Slice 147/565; Computed tomography; Image width 335 mm

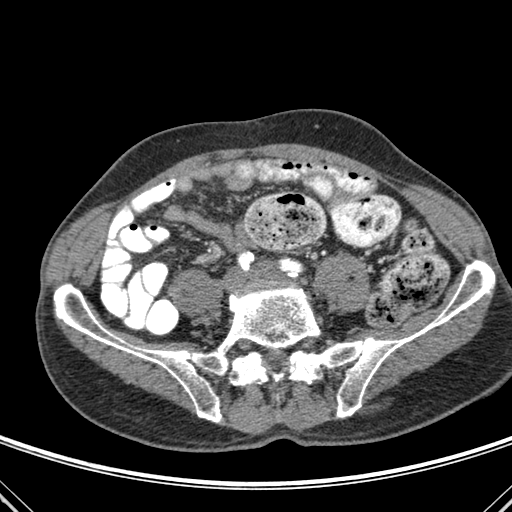

<segmentation>
  <bone>54, 284, 320, 422; 231, 352, 268, 385; 274, 260, 494, 417</bone>
</segmentation>